Slice index 556 | CT slice

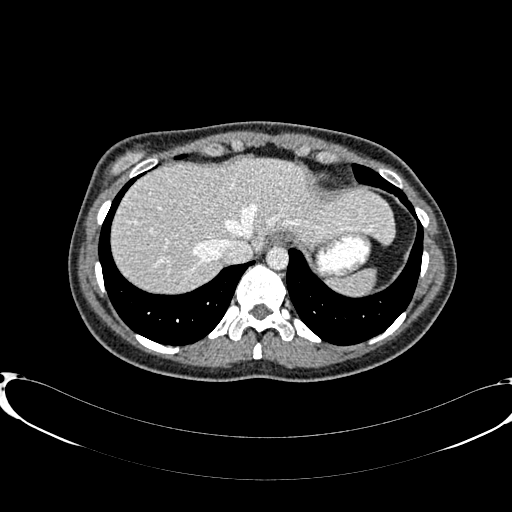 Liver at {"x1": 111, "y1": 157, "x2": 393, "y2": 291}.